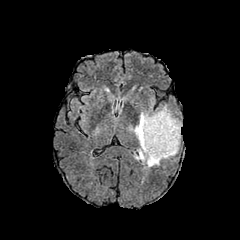
FLAIR magnetic resonance.
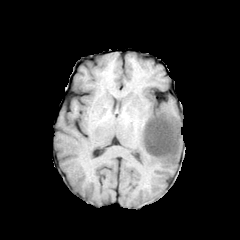
T1-weighted MR image.
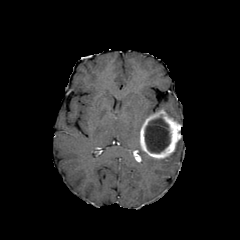
Post-contrast T1-weighted MR image of the same slice.
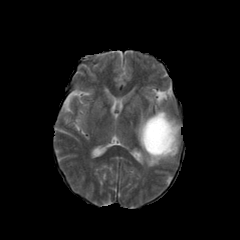
T2-weighted MR image.
The non-enhancing tumor core is located at (145,118,169,152). The enhancing tumor is bounded by (139,108,181,160). The edema lies within (131,110,164,168).